FLAIR MRI.
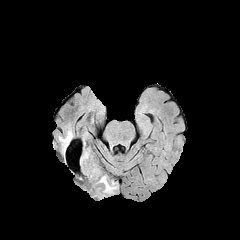
T1-weighted magnetic resonance.
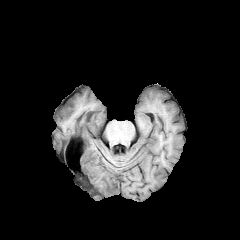
Post-contrast T1-weighted MR image.
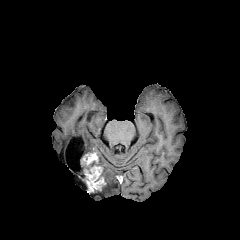
T2-weighted magnetic resonance.
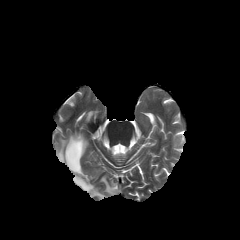
The non-enhancing tumor core is at box=[80, 153, 105, 191]. The enhancing tumor is at box=[87, 168, 99, 181]. 2 edema regions appear at box=[61, 135, 70, 152]; box=[100, 167, 117, 193].